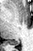 MRI slice | Medial temporal lobe
The posterior hippocampus is at [x1=7, y1=40, x2=19, y2=45].